FLAIR MRI.
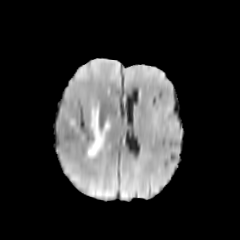
T1-weighted MR image.
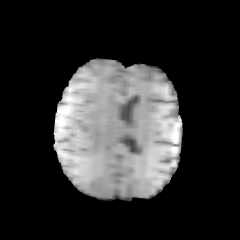
Post-contrast T1-weighted MR image.
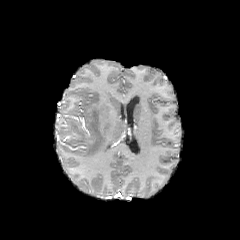
T2-weighted MR.
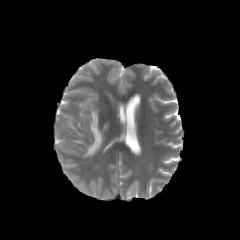
edema:
  - box(84, 105, 110, 157)